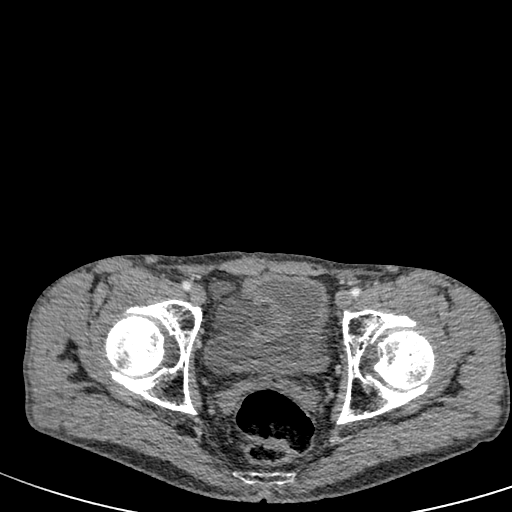 CT. Pelvis. urinary bladder: l=204, t=273, r=328, b=388